Image width 400 mm. Slice index 411. CT scan slice.
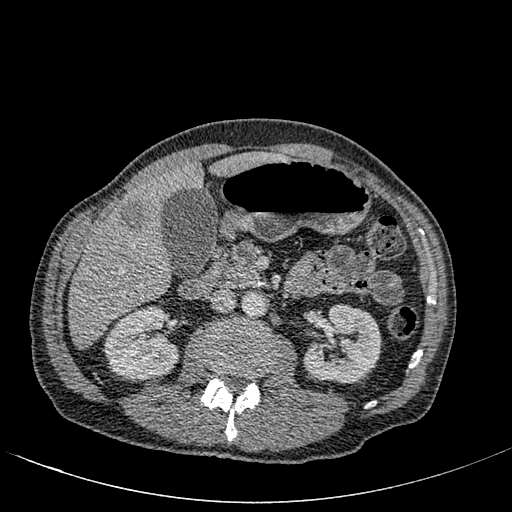

<segmentation>
  <liver_lesion>(118, 199, 151, 235)</liver_lesion>
  <kidney>(304, 304, 380, 382), (105, 307, 178, 379)</kidney>
  <liver>(69, 161, 202, 348), (210, 152, 288, 175)</liver>
</segmentation>